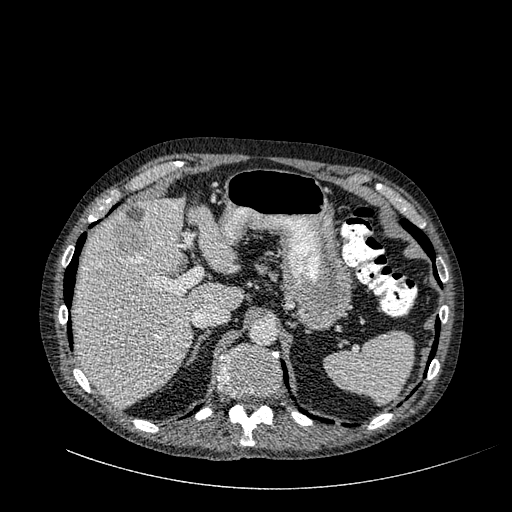
Computed tomography
2 liver regions are bounded by (x1=74, y1=197, x2=243, y2=406), (x1=189, y1=207, x2=235, y2=271). The hepatic lesion is located at (x1=111, y1=205, x2=149, y2=258).